FLAIR MR image.
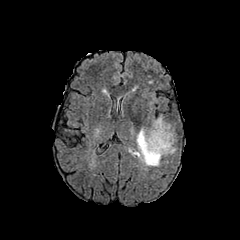
T1-weighted MR image.
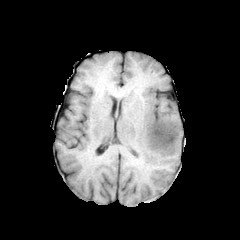
Post-contrast T1-weighted MR.
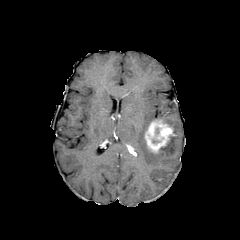
T2-weighted MR.
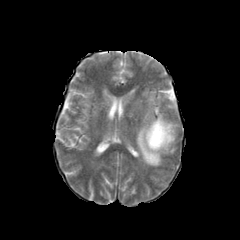
Image size 240x240. Head.
Edema: box(134, 119, 176, 166); box(159, 115, 176, 134).
Enhancing tumor: box(144, 117, 176, 153).